CT image

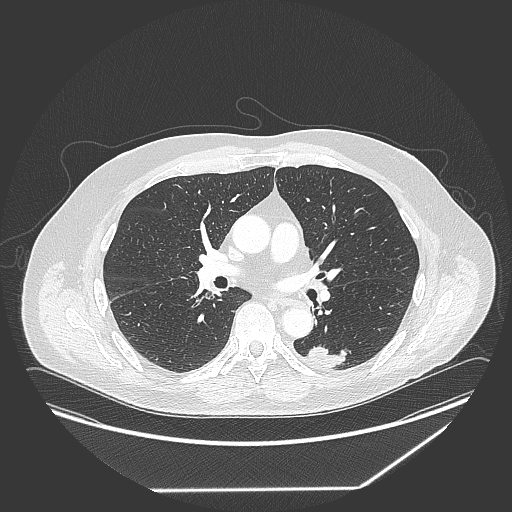
Lung tumor = 306:343:351:367.